CT image; Pelvis; Slice 79/537; Field of view 496x496 mm 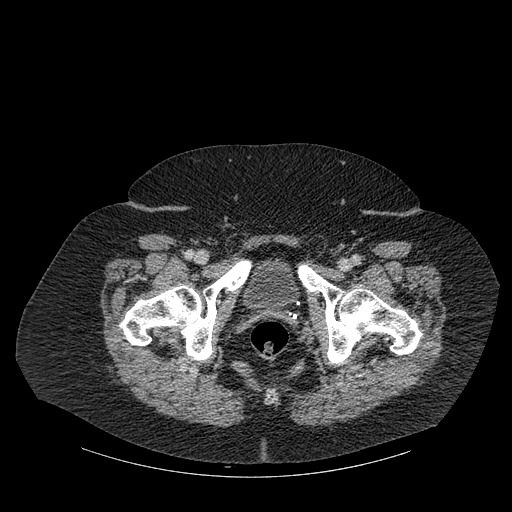
{
  "bone": [
    "<box>298,265,422,363</box>",
    "<box>119,260,251,360</box>"
  ],
  "urinary_bladder": [
    "<box>241,258,300,321</box>"
  ]
}